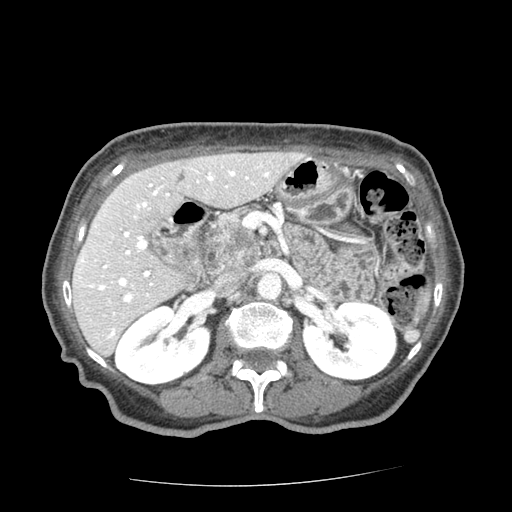

CT; 512x512
{
  "pancreatic_tumor": [
    "l=216, t=220, r=253, b=265"
  ],
  "pancreas": [
    "l=204, t=204, r=258, b=276"
  ]
}